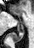
MR image; Medial temporal lobe
- posterior hippocampus: <bbox>13, 32, 23, 42</bbox>